FLAIR MRI.
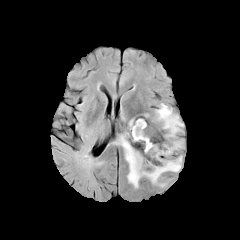
T1-weighted MRI.
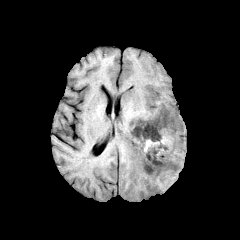
Post-contrast T1-weighted magnetic resonance.
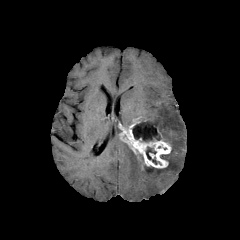
T2-weighted MRI.
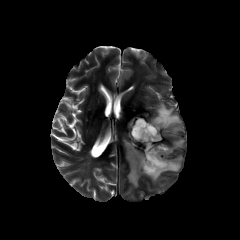
Brain
The enhancing tumor appears at x1=122, y1=117, x2=171, y2=167. 3 non-enhancing tumor core regions are located at x1=145, y1=146, x2=161, y2=165; x1=132, y1=119, x2=159, y2=142; x1=137, y1=153, x2=162, y2=171. 3 edema regions are located at x1=170, y1=139, x2=183, y2=153; x1=114, y1=135, x2=182, y2=187; x1=152, y1=102, x2=183, y2=136.